Slice 16 of 30; MRI

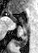
{
  "posterior_hippocampus": [
    "<bbox>13, 33, 29, 46</bbox>"
  ],
  "anterior_hippocampus": [
    "<bbox>10, 12, 12, 17</bbox>"
  ]
}